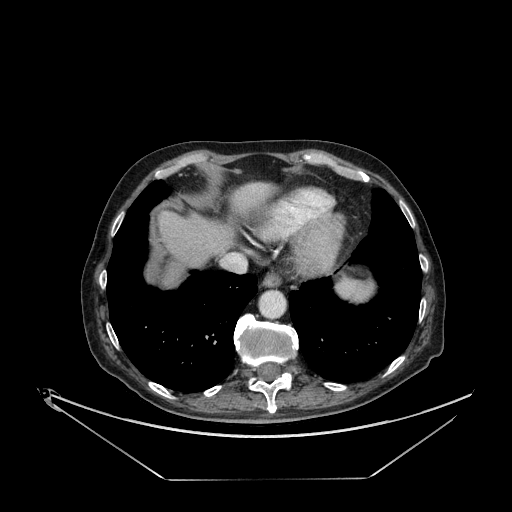
CT image
Liver — <bbox>234, 184, 273, 212</bbox>, <bbox>158, 211, 233, 282</bbox>.